512x512 px; Slice 100/129; CT image 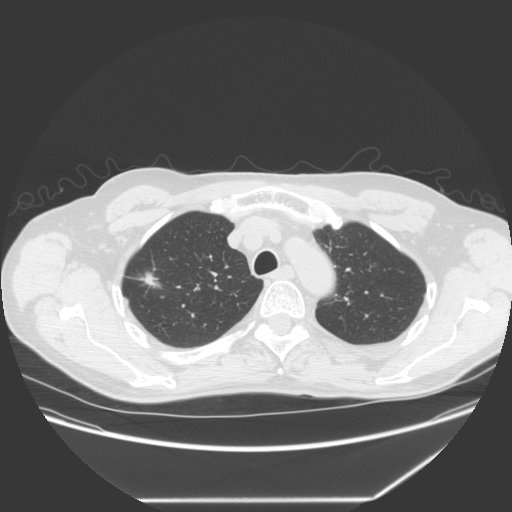 • lung tumor: x1=131, y1=267, x2=162, y2=289